Abdomen. CT. Slice index 92. Image size 512x512.
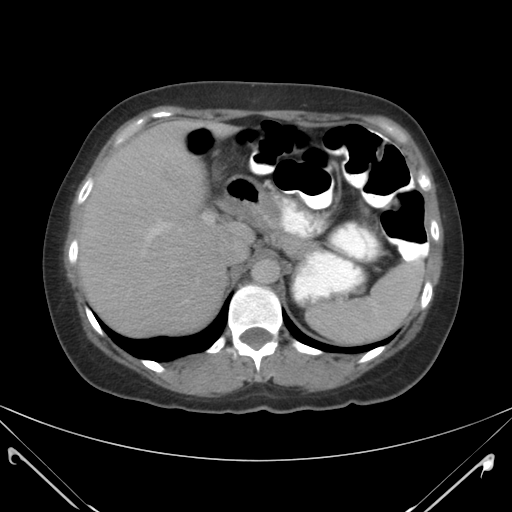 The spleen is at bbox=[306, 262, 422, 344].